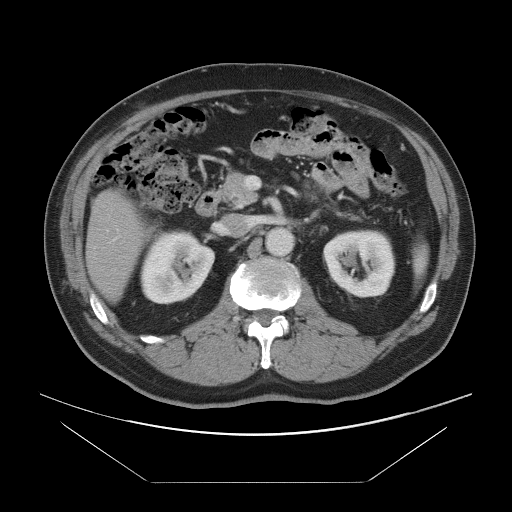 CT slice; Image size 512x512
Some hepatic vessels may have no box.
Hepatic vessel: box=[113, 239, 114, 240].